512x512; CT slice; Chest 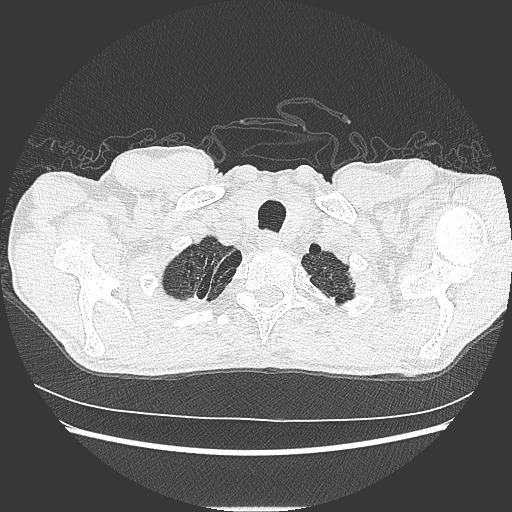 lung_tumor:
  - 184, 290, 210, 302